Slice index 36, CT image, Image width 424 mm 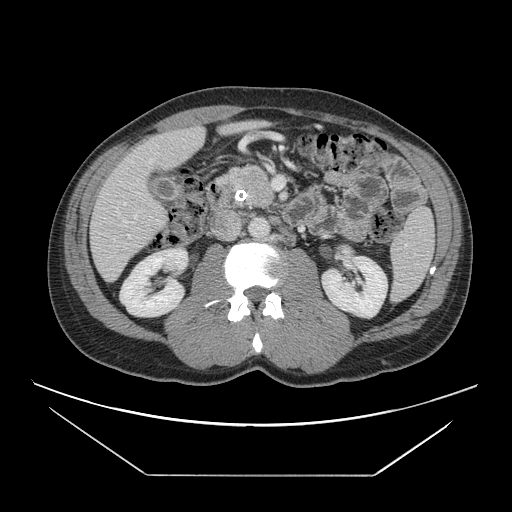

The pancreas is at x1=233, y1=167, x2=272, y2=208.